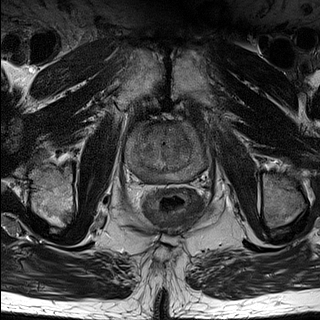
T2-weighted MR.
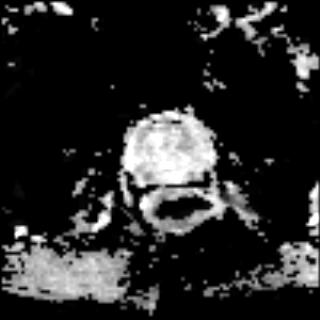
ADC MRI.
Prostate peripheral zone: {"x1": 129, "y1": 124, "x2": 202, "y2": 182}.
Prostate transition zone: {"x1": 134, "y1": 124, "x2": 191, "y2": 171}.